Field of view 386 mm wide, 2.00 mm slice spacing, CT scan slice, Liver

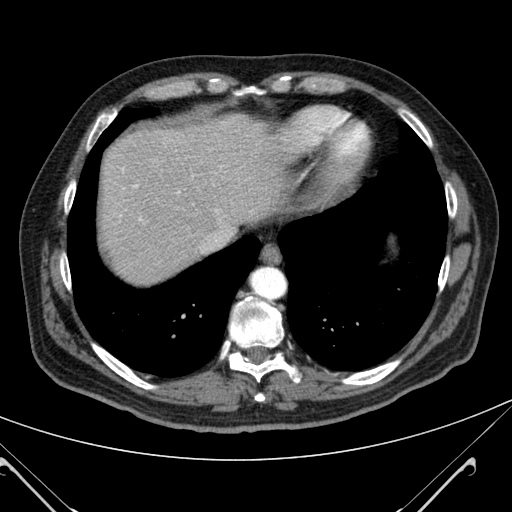
{
  "liver": [
    "bbox=[98, 109, 299, 287]"
  ]
}